Slice 60 of 82; CT scan slice

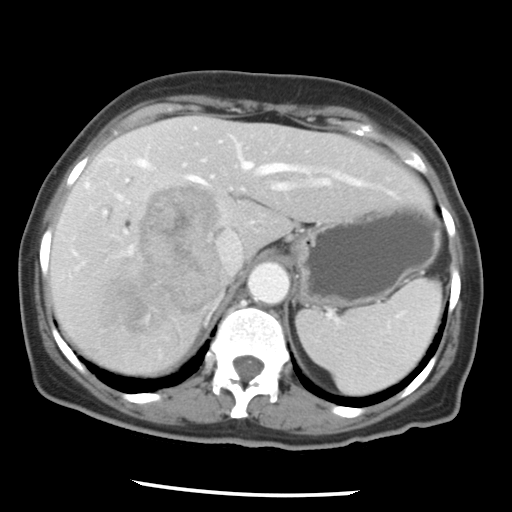 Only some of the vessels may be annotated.
The liver tumor lies within bbox(91, 181, 223, 338). 14 hepatic vessel regions are bounded by bbox(147, 147, 148, 148); bbox(322, 179, 328, 182); bbox(274, 183, 285, 188); bbox(72, 250, 76, 254); bbox(115, 193, 128, 203); bbox(125, 152, 153, 170); bbox(236, 142, 288, 174); bbox(82, 179, 91, 191); bbox(351, 179, 363, 184); bbox(125, 245, 132, 253); bbox(99, 156, 117, 162); bbox(186, 174, 206, 181); bbox(224, 211, 227, 221); bbox(219, 231, 240, 268).